Lung, CT
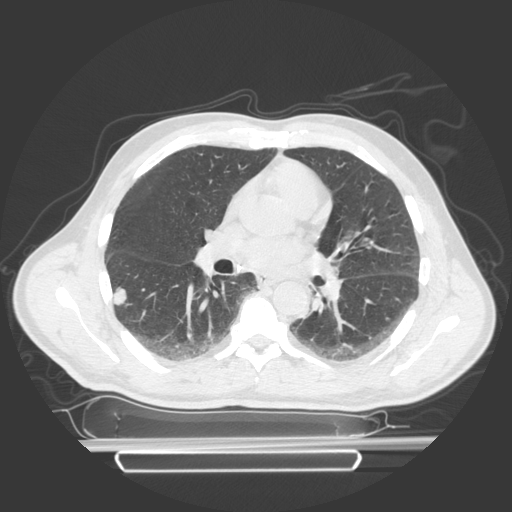

{"lung_tumor": ["x1=114 y1=287 x2=126 y2=304"]}